Image size 512x512; Slice 545 of 896; CT slice

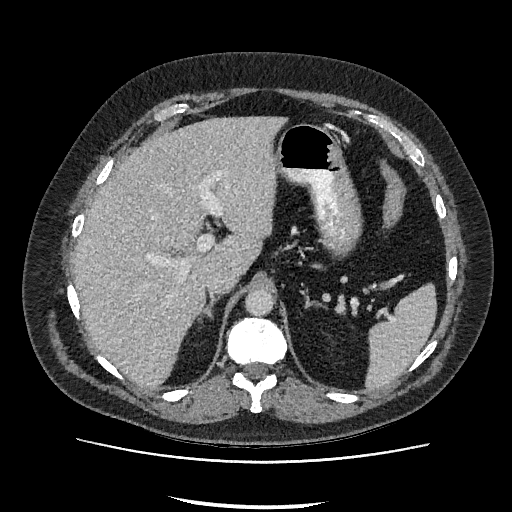

Liver — x1=76 y1=117 x2=283 y2=388.